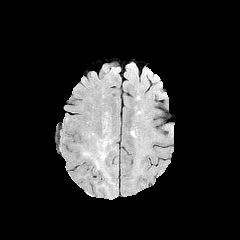
FLAIR MR.
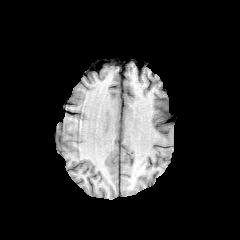
T1-weighted MR image.
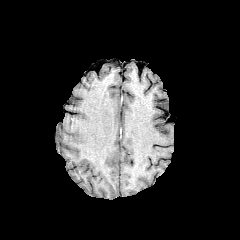
Post-contrast T1-weighted MR.
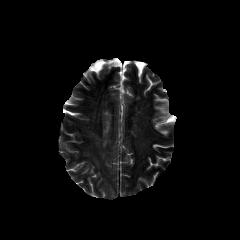
T2-weighted MR image.
240x240.
edema:
  - box=[103, 111, 109, 134]